Image size 33x47, MR image, Slice 18 of 35, Medial temporal lobe
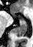

Posterior hippocampus: 15, 21, 27, 37.
Anterior hippocampus: 13, 15, 14, 16; 19, 19, 24, 20.